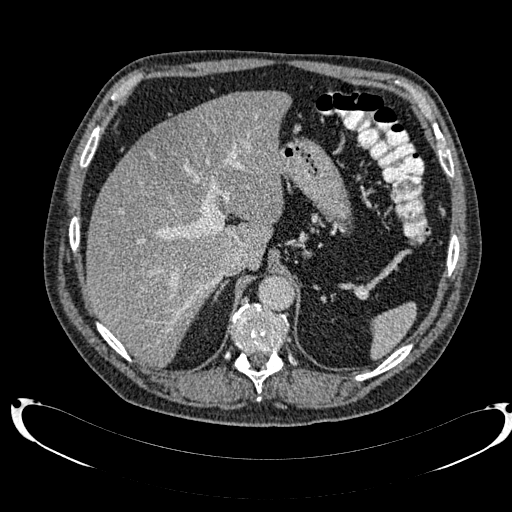 CT slice. Abdomen.
Liver lesion: bounding box 132, 94, 241, 204.
Liver: bounding box 87, 91, 290, 366.